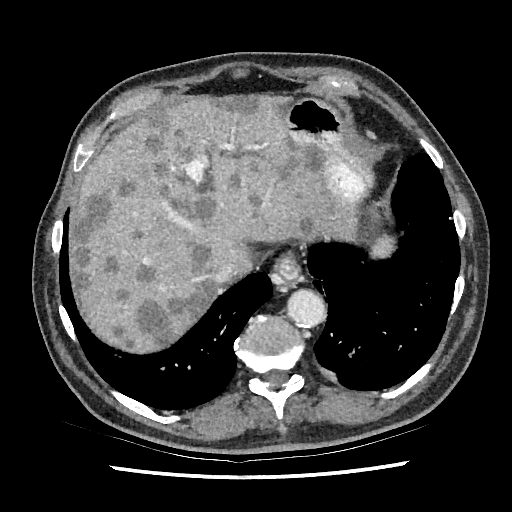
512x512 px. CT image.

2 liver regions are bounded by {"x1": 168, "y1": 313, "x2": 193, "y2": 340}, {"x1": 71, "y1": 96, "x2": 355, "y2": 351}. The most prominent 15 liver lesion regions (of 17) are located at {"x1": 133, "y1": 276, "x2": 217, "y2": 346}, {"x1": 284, "y1": 135, "x2": 322, "y2": 173}, {"x1": 145, "y1": 162, "x2": 168, "y2": 176}, {"x1": 72, "y1": 177, "x2": 137, "y2": 302}, {"x1": 144, "y1": 109, "x2": 171, "y2": 153}, {"x1": 226, "y1": 173, "x2": 241, "y2": 190}, {"x1": 217, "y1": 96, "x2": 262, "y2": 112}, {"x1": 137, "y1": 265, "x2": 156, "y2": 283}, {"x1": 104, "y1": 257, "x2": 118, "y2": 272}, {"x1": 248, "y1": 193, "x2": 262, "y2": 210}, {"x1": 113, "y1": 325, "x2": 134, "y2": 347}, {"x1": 299, "y1": 218, "x2": 313, "y2": 232}, {"x1": 157, "y1": 185, "x2": 216, "y2": 225}, {"x1": 189, "y1": 243, "x2": 209, "y2": 270}, {"x1": 131, "y1": 228, "x2": 145, "y2": 240}.